FLAIR MR image.
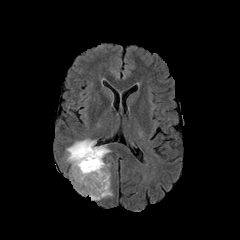
T1-weighted MR image.
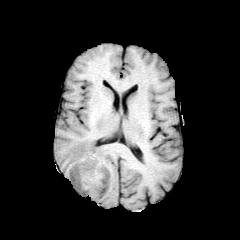
Post-contrast T1-weighted magnetic resonance.
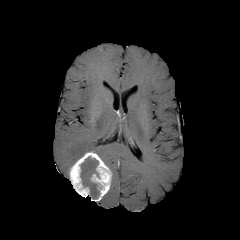
T2-weighted MR image.
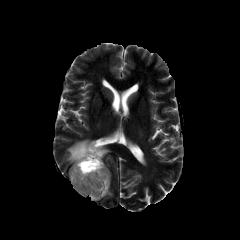
Head
Segmented structures:
* edema: [66,139,110,165]
* enhancing tumor: [69,150,111,201]
* non-enhancing tumor core: [80,157,98,197]